CT image. Liver. 512x512. Slice 348/366. Field of view 360 mm wide, 1.25 mm slice spacing.
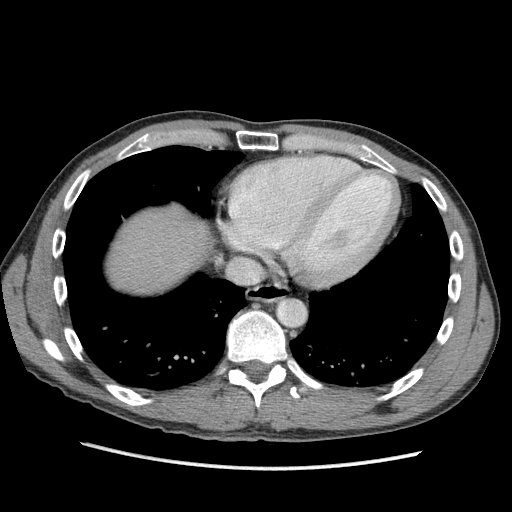
Segmented structures:
• liver: left=106, top=203, right=212, bottom=294